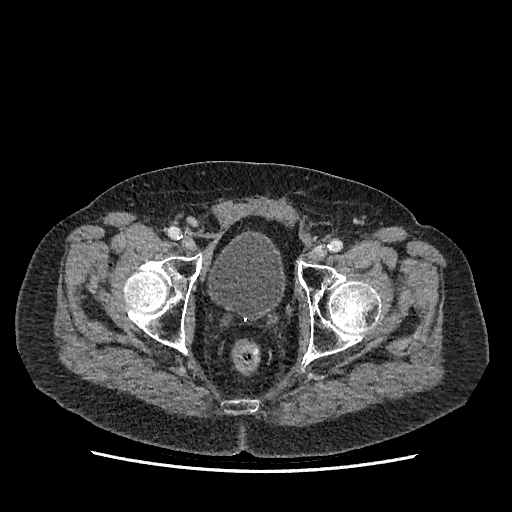 Image size 512x512, Pelvis, Computed tomography
The urinary bladder is bounded by {"x1": 208, "y1": 234, "x2": 283, "y2": 317}.